CT slice
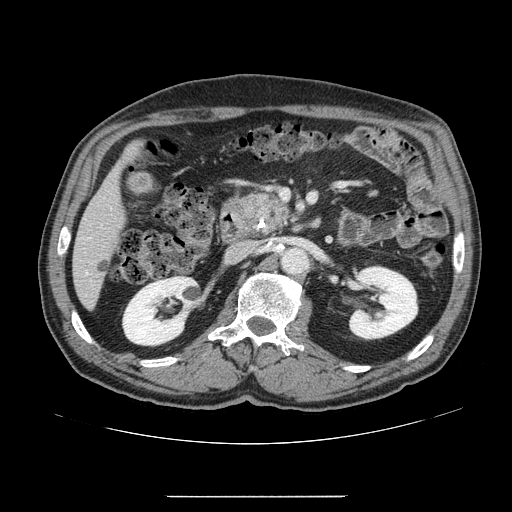
Pancreas: <box>238,190,292,237</box>.